CT, 512x512 px, Abdomen, Image width 387 mm 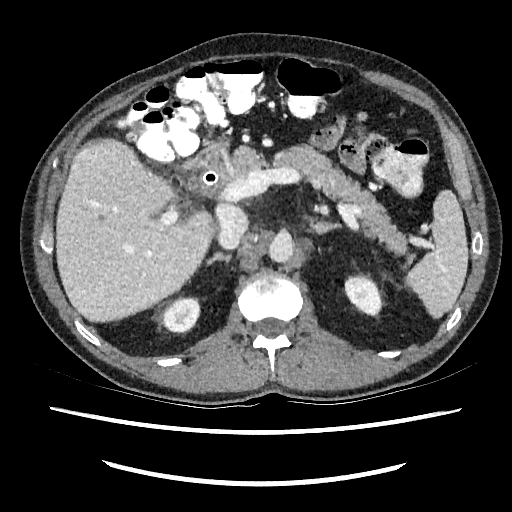
liver:
  - rect(56, 140, 215, 320)
kidney:
  - rect(345, 278, 380, 312)
  - rect(164, 299, 198, 331)